Field of view 35x47 mm; MR

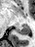 {
  "posterior_hippocampus": [
    "16:24:29:35"
  ]
}